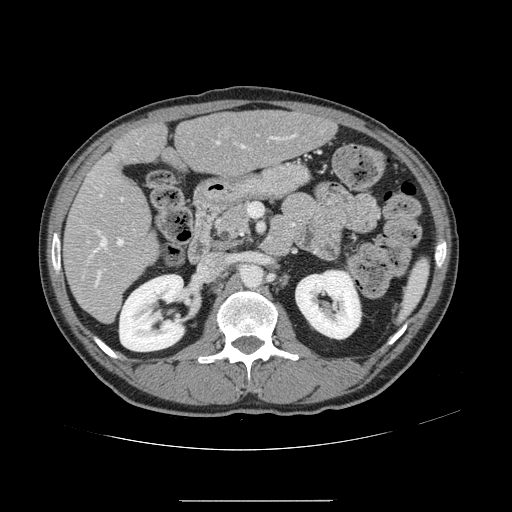
Liver | CT
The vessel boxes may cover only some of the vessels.
Hepatic vessel: bounding box 292,135,295,136; 95,270,101,287; 100,194,101,196; 118,238,122,244; 276,139,279,139; 96,230,100,233; 88,236,106,259; 270,136,273,138; 240,145,243,147; 121,198,122,199; 81,275,83,279; 217,141,219,144.